Field of view 240x240 mm; 240x240; Head
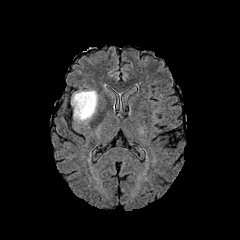
FLAIR MR.
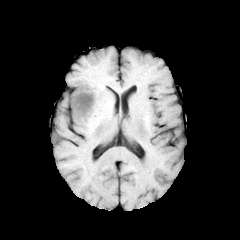
Same slice, T1-weighted magnetic resonance.
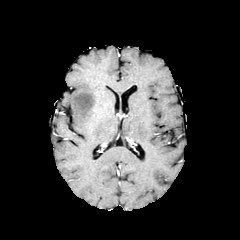
Post-contrast T1-weighted MR image of the same slice.
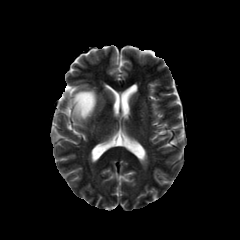
T2-weighted MR.
Findings:
- edema: 71 90 97 120